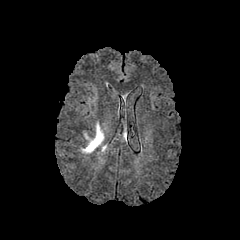
FLAIR magnetic resonance.
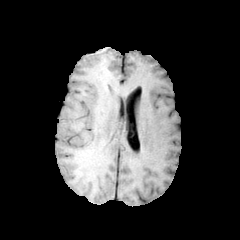
T1-weighted magnetic resonance of the same slice.
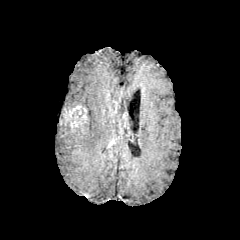
Post-contrast T1-weighted magnetic resonance.
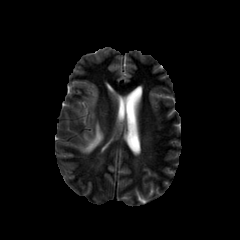
T2-weighted MR image of the same slice.
240x240 px | Brain
<segmentation>
  <edema>box=[80, 121, 104, 153]</edema>
  <non-enhancing_tumor_core>box=[60, 106, 86, 124]</non-enhancing_tumor_core>
</segmentation>